CT slice; Lower abdomen
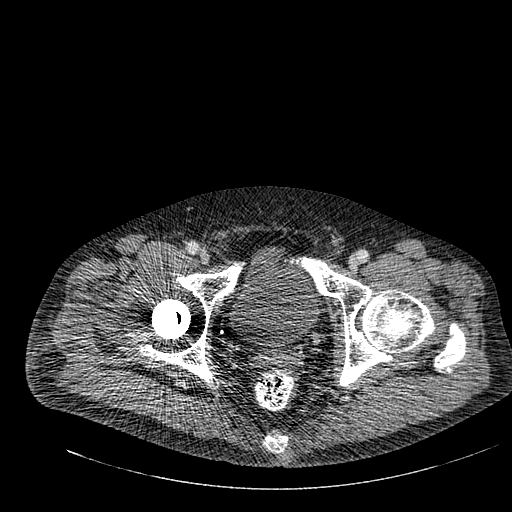 urinary_bladder:
  - rect(229, 246, 320, 350)